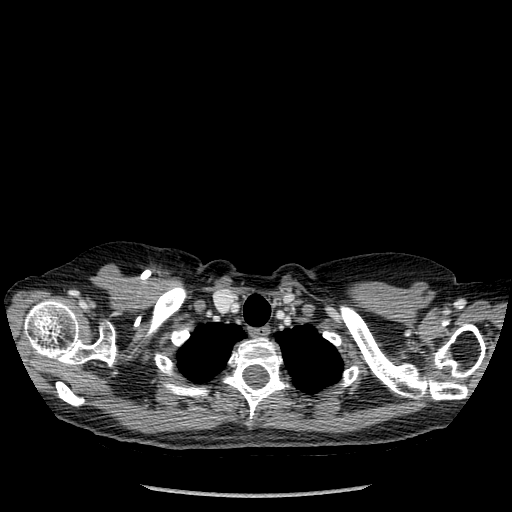
512x512 | Chest | Computed tomography

lung:
  - x1=177, y1=322, x2=244, y2=382
  - x1=243, y1=294, x2=270, y2=326
  - x1=275, y1=325, x2=343, y2=393
bone:
  - x1=341, y1=366, x2=359, y2=386
  - x1=145, y1=285, x2=186, y2=336
  - x1=164, y1=384, x2=208, y2=396
  - x1=323, y1=331, x2=341, y2=346
  - x1=340, y1=306, x2=467, y2=400
  - x1=155, y1=354, x2=173, y2=374
  - x1=24, y1=299, x2=116, y2=366
  - x1=56, y1=381, x2=84, y2=405
  - x1=223, y1=337, x2=288, y2=418
  - x1=434, y1=324, x2=485, y2=379
  - x1=171, y1=328, x2=189, y2=345